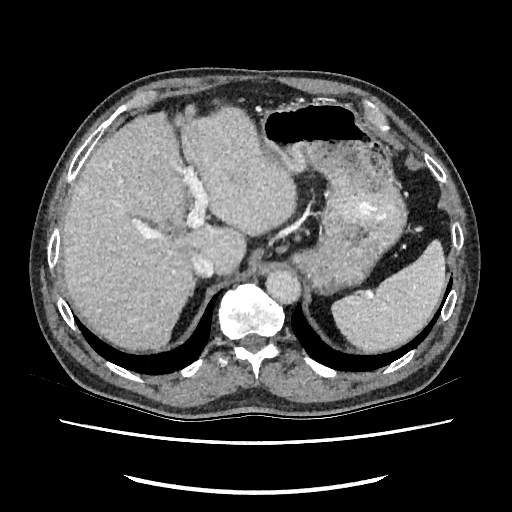

CT image; Liver

2 liver regions appear at [x1=62, y1=113, x2=244, y2=347], [x1=182, y1=108, x2=294, y2=234].